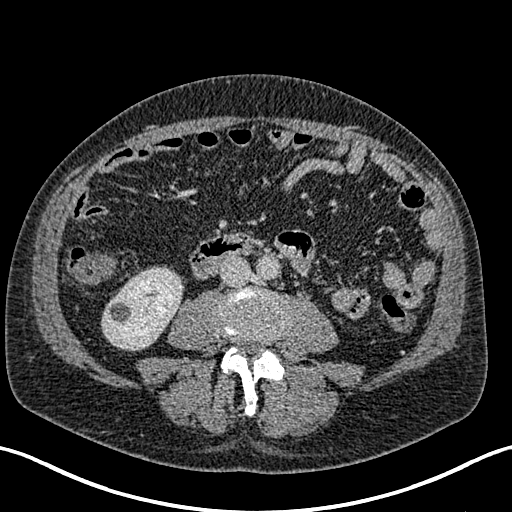 CT scan slice, 512x512, Abdomen

Segmented structures:
• kidney: box(102, 268, 181, 349)